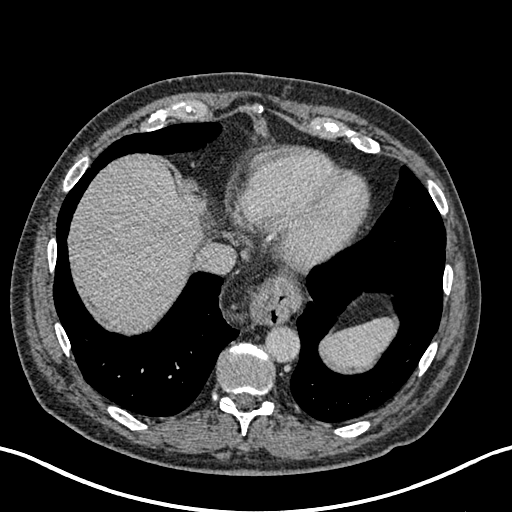
Computed tomography, Abdomen
The liver lies within box=[70, 154, 201, 330]. The liver lesion is at box=[184, 200, 206, 220].